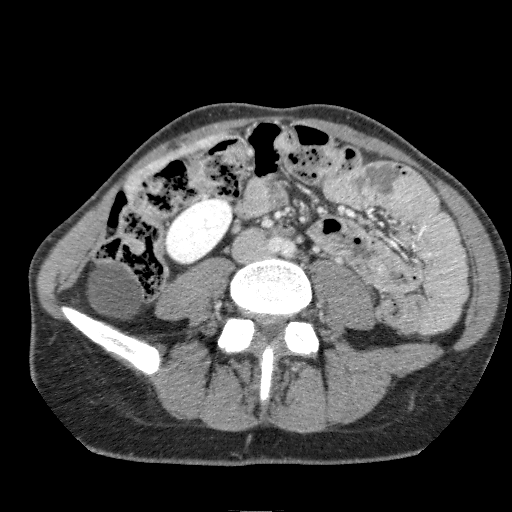
Image size 512x512, CT scan slice

Liver = bbox(125, 137, 213, 193).
Kidney = bbox(166, 199, 231, 262).